Head
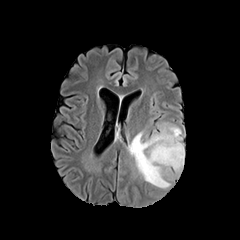
FLAIR MRI.
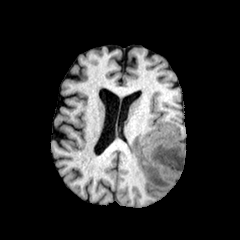
T1-weighted magnetic resonance.
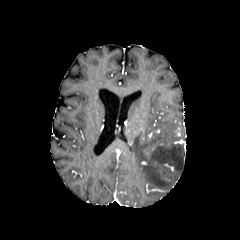
Same slice, post-contrast T1-weighted MR.
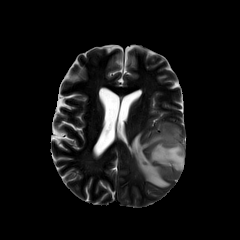
T2-weighted MR image of the same slice.
The edema is located at [128, 122, 184, 187].